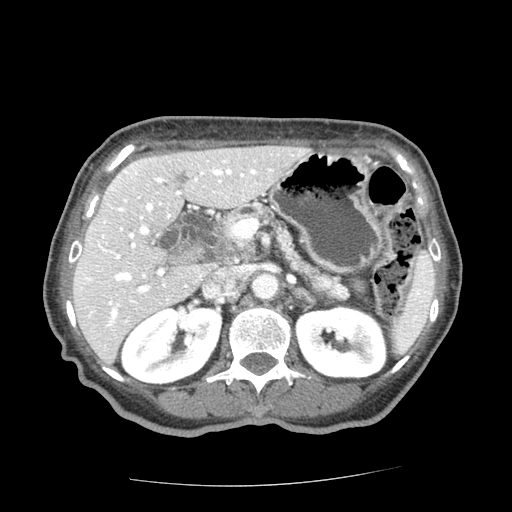
CT scan slice | 512x512
Pancreatic tumor: 214,235,256,259.
Pancreas: 224,204,346,300.